Slice 39/105. CT image. 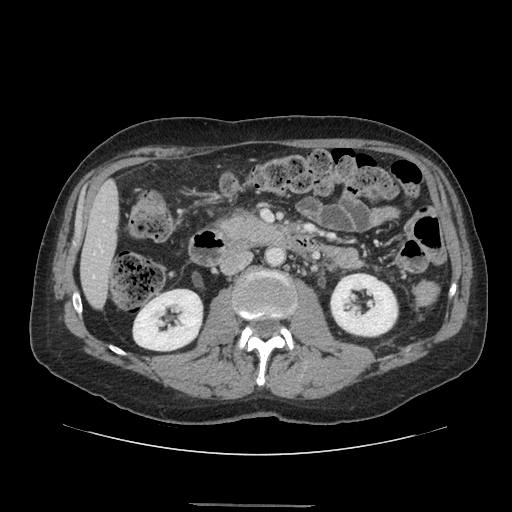 Pancreas: [223,214,275,242].